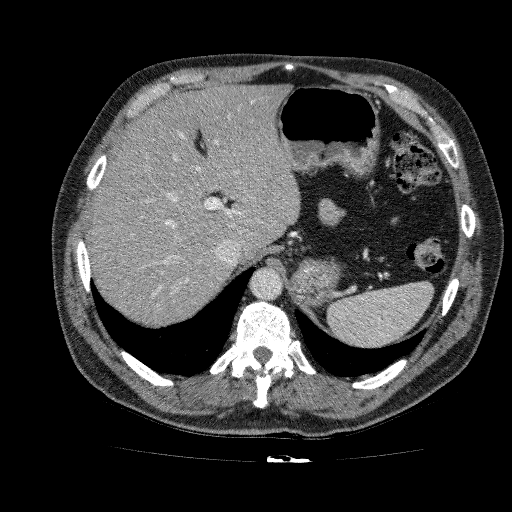

Computed tomography, Image size 512x512
Liver: bounding box (x1=85, y1=84, x2=299, y2=326).